Slice 372/816. 512x512 px. Field of view 369x369 mm. Computed tomography. 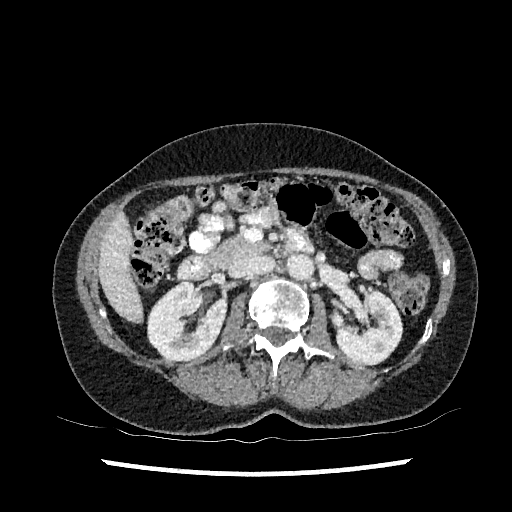

{"kidney": ["[334, 292, 401, 364]", "[148, 282, 226, 360]"], "liver": ["[99, 213, 141, 321]"]}